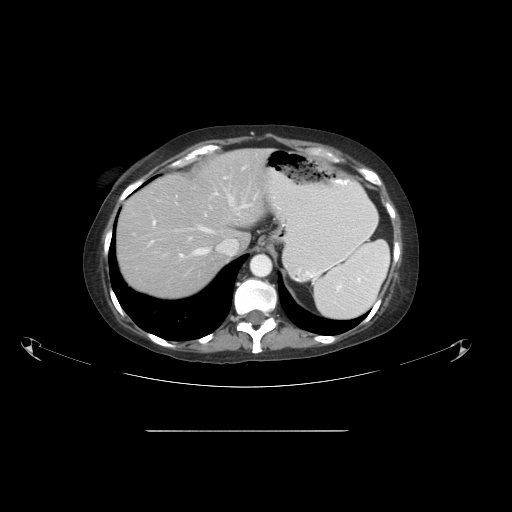
512x512, CT
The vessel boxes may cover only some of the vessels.
<segmentation>
  <hepatic_vessel>153,220,155,224; 198,225,212,232; 254,194,257,198; 224,176,230,178; 176,203,177,204; 180,254,183,257; 242,166,245,169; 189,237,191,239; 214,191,217,194; 228,195,251,211; 149,240,153,244; 193,248,209,255</hepatic_vessel>
</segmentation>